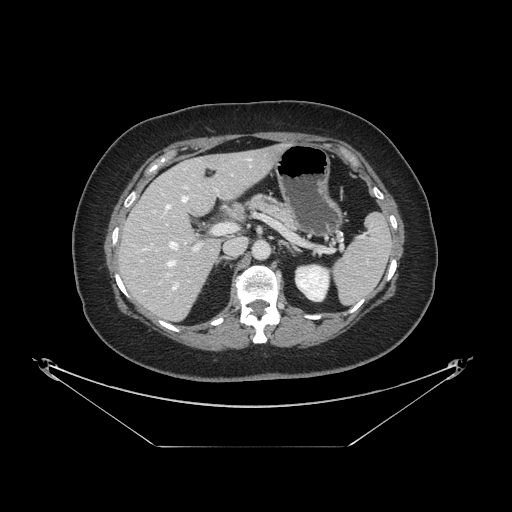
CT scan slice, Abdomen
The pancreas is bounded by bbox=[245, 195, 295, 229].